Liver; Slice index 111; Image width 500 mm; CT slice 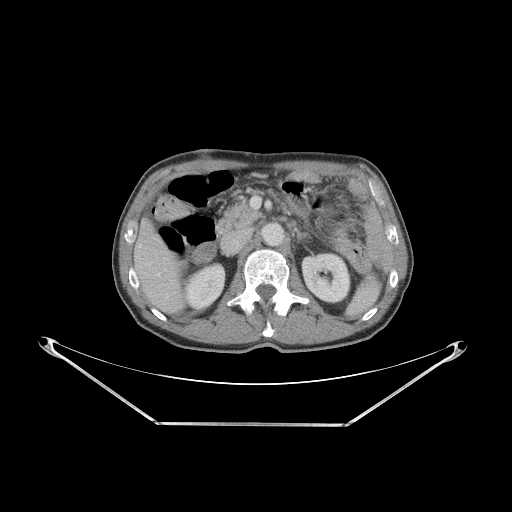

liver: box=[134, 218, 182, 313] | bone: box=[389, 229, 397, 238]; box=[152, 309, 165, 320]; box=[363, 308, 376, 319]; box=[237, 250, 308, 315]; box=[263, 322, 273, 336]; box=[129, 270, 136, 287]; box=[390, 272, 397, 286] | kidney: box=[303, 254, 348, 301]; box=[186, 266, 223, 308]